Head | 240x240 px
FLAIR MR.
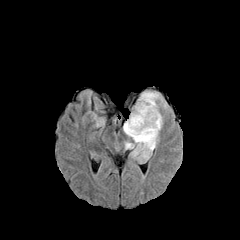
T1-weighted MRI.
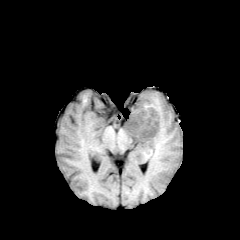
Post-contrast T1-weighted MRI.
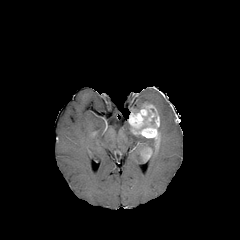
T2-weighted MR.
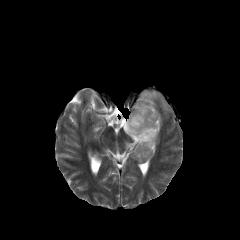
<segmentation>
  <enhancing_tumor>bbox=[128, 104, 159, 138]; bbox=[141, 147, 152, 161]</enhancing_tumor>
  <edema>bbox=[123, 90, 172, 163]</edema>
  <non-enhancing_tumor_core>bbox=[133, 102, 150, 112]; bbox=[136, 143, 151, 153]</non-enhancing_tumor_core>
</segmentation>